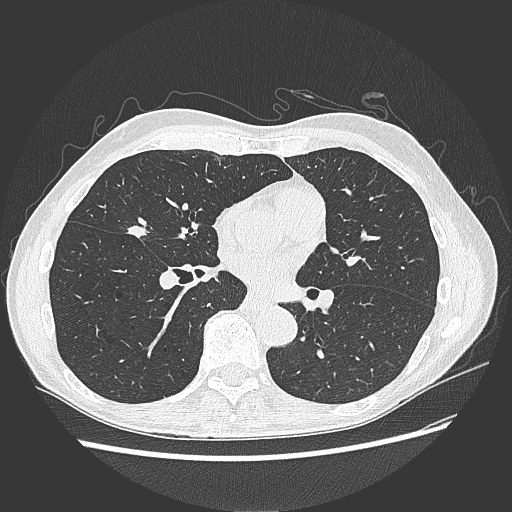 Image size 512x512; CT scan slice
The lung tumor lies within region(125, 225, 149, 239).